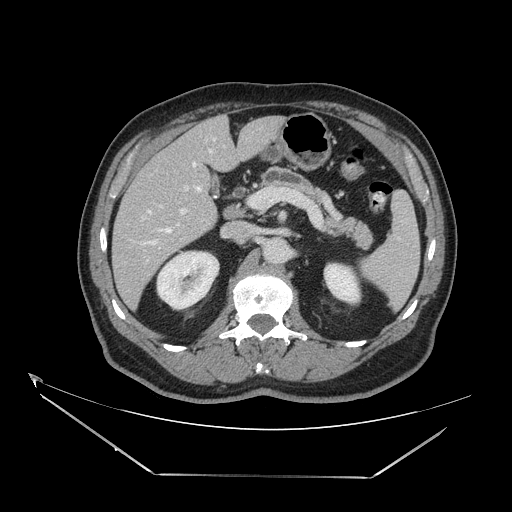

512x512 px; CT image
pancreas:
  - <bbox>337, 218, 372, 247</bbox>
  - <bbox>263, 167, 316, 197</bbox>